Computed tomography
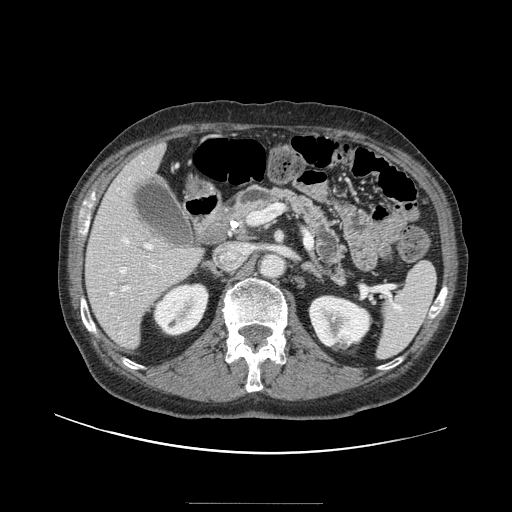
pancreatic tumor: x1=222 y1=211 x2=238 y2=220 | pancreas: x1=234 y1=186 x2=346 y2=284